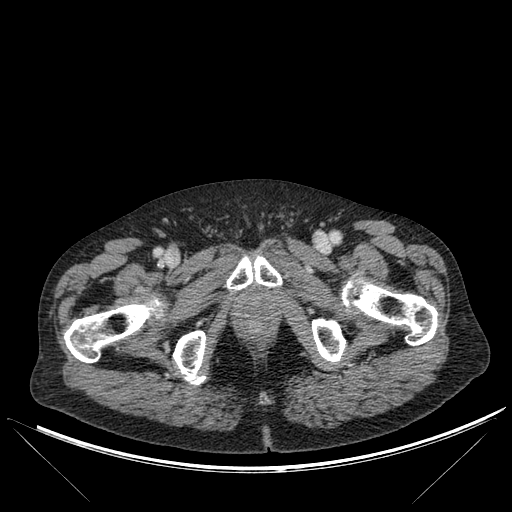

Image size 512x512, CT slice
bone:
  - box(227, 256, 281, 290)
  - box(173, 330, 205, 384)
  - box(63, 299, 162, 362)
  - box(312, 319, 345, 362)
  - box(342, 280, 437, 345)